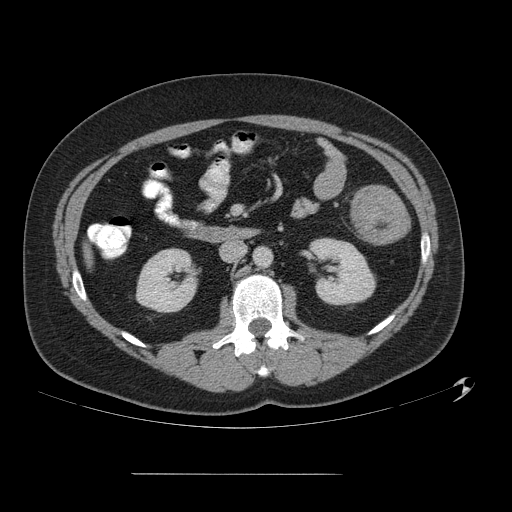
CT scan slice; 512x512 px
Annotated regions:
- colon tumor: <box>351,185,410,243</box>